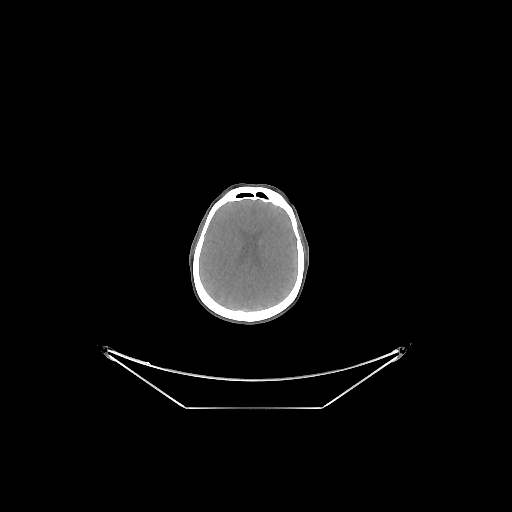 Head | CT scan slice | Image size 512x512
{"brain": ["[199,199,297,311]"], "bone": ["[193,187,303,321]"]}